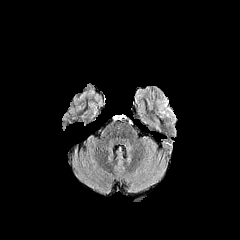
FLAIR MR image.
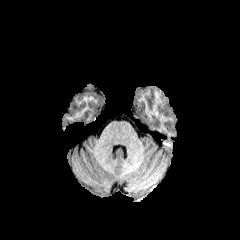
T1-weighted MR.
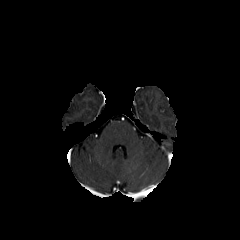
Same slice, post-contrast T1-weighted MR image.
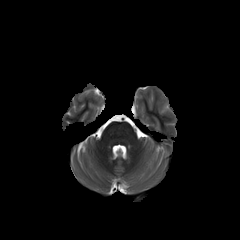
T2-weighted magnetic resonance of the same slice.
240x240 px; Brain
edema:
  - 154:90:176:125